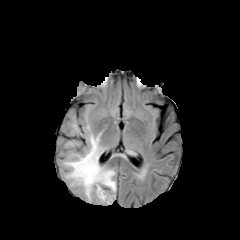
FLAIR magnetic resonance.
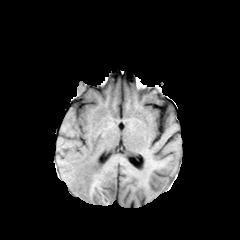
Same slice, T1-weighted MRI.
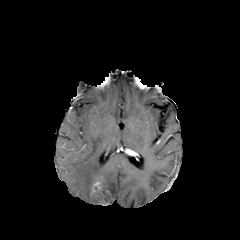
Post-contrast T1-weighted magnetic resonance.
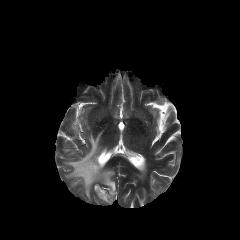
Same slice, T2-weighted magnetic resonance.
Brain
Edema — (x1=63, y1=133, x2=116, y2=203), (x1=70, y1=121, x2=86, y2=135).